Abdomen; 512x512 px; Slice 26 of 54; CT image

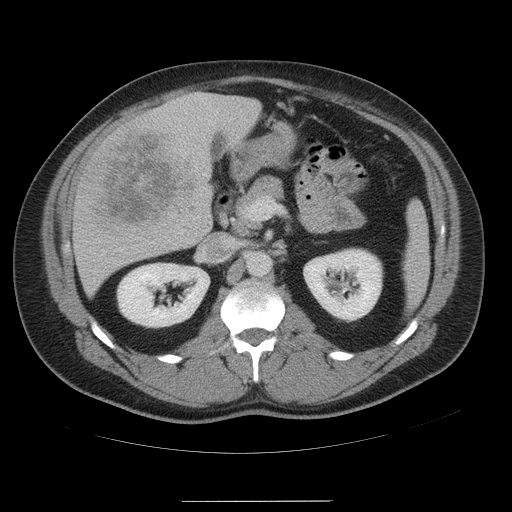

The spleen is located at [403,200,430,311].